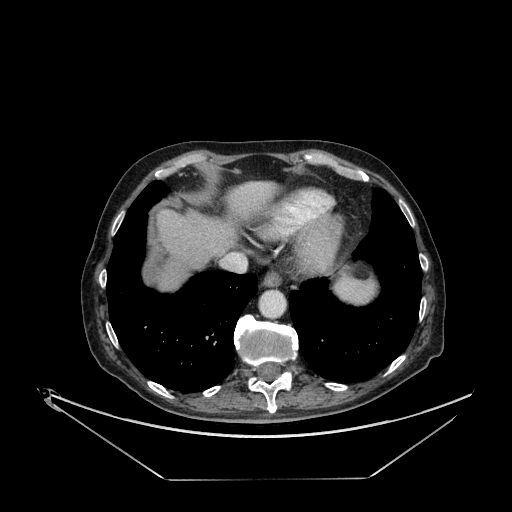 512x512 px; Computed tomography

Liver at 229 183 275 217, 157 210 235 288.